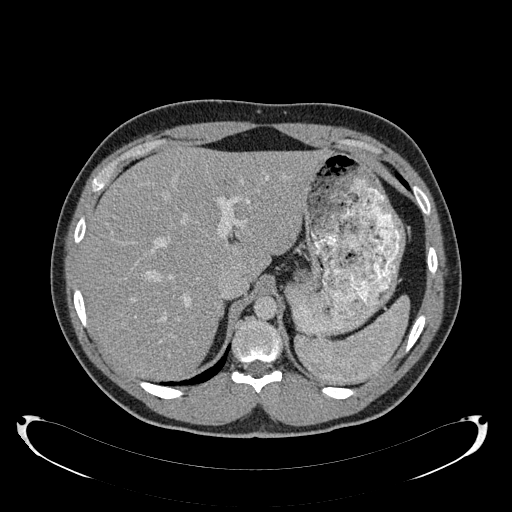

Computed tomography | 512x512
The liver is at (79, 145, 330, 378).